CT scan slice. Abdomen. 512x512 px. 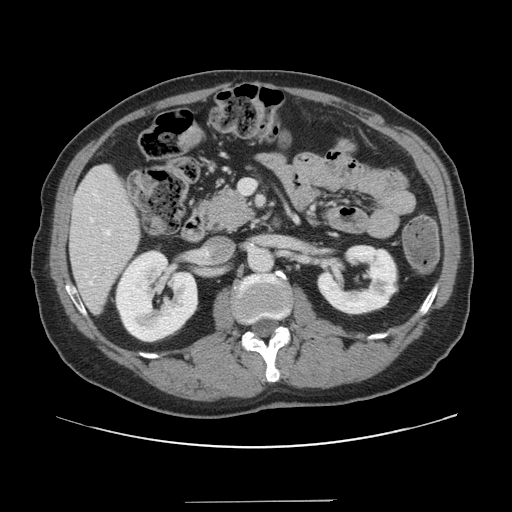

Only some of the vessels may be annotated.
Hepatic vessel: bounding box {"x1": 239, "y1": 179, "x2": 255, "y2": 194}, {"x1": 106, "y1": 230, "x2": 109, "y2": 235}, {"x1": 89, "y1": 281, "x2": 91, "y2": 283}.